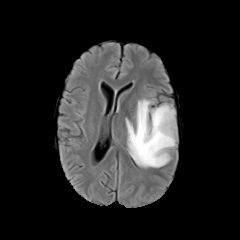
FLAIR MR image.
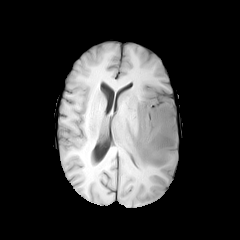
T1-weighted magnetic resonance of the same slice.
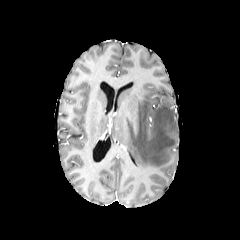
Post-contrast T1-weighted MRI.
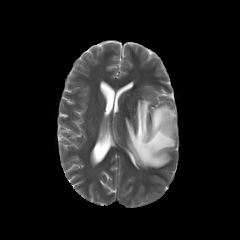
Same slice, T2-weighted MR.
The edema lies within [x1=125, y1=90, x2=178, y2=168].